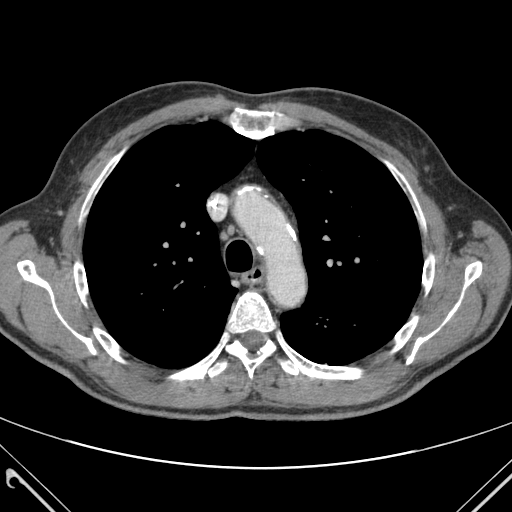

512x512 px; CT slice; Thorax

14 bone regions appear at {"x1": 82, "y1": 151, "x2": 123, "y2": 212}, {"x1": 93, "y1": 328, "x2": 123, "y2": 362}, {"x1": 393, "y1": 316, "x2": 417, "y2": 351}, {"x1": 386, "y1": 161, "x2": 424, "y2": 225}, {"x1": 17, "y1": 260, "x2": 95, "y2": 354}, {"x1": 277, "y1": 334, "x2": 361, "y2": 379}, {"x1": 230, "y1": 108, "x2": 284, "y2": 138}, {"x1": 463, "y1": 262, "x2": 481, "y2": 289}, {"x1": 422, "y1": 255, "x2": 434, "y2": 293}, {"x1": 226, "y1": 340, "x2": 275, "y2": 377}, {"x1": 170, "y1": 333, "x2": 228, "y2": 380}, {"x1": 406, "y1": 294, "x2": 463, "y2": 364}, {"x1": 229, "y1": 292, "x2": 274, "y2": 332}, {"x1": 74, "y1": 262, "x2": 87, "y2": 305}. The lung appears at {"x1": 83, "y1": 121, "x2": 422, "y2": 368}.